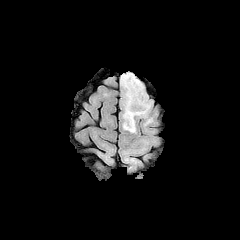
FLAIR magnetic resonance.
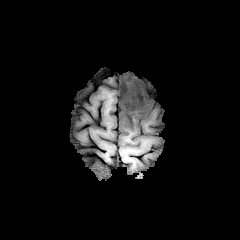
T1-weighted MRI.
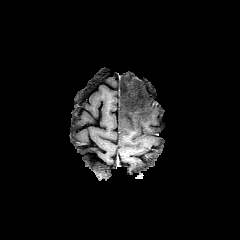
Post-contrast T1-weighted MRI of the same slice.
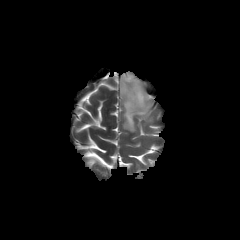
T2-weighted MRI of the same slice.
Image size 240x240
{"edema": ["region(120, 73, 152, 133)"], "non-enhancing_tumor_core": ["region(123, 148, 135, 163)", "region(126, 129, 135, 145)", "region(128, 92, 136, 101)"]}